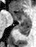
Image size 36x47, MRI slice, Hippocampus
Posterior hippocampus — box=[16, 22, 30, 34].
Anterior hippocampus — box=[12, 12, 30, 21].